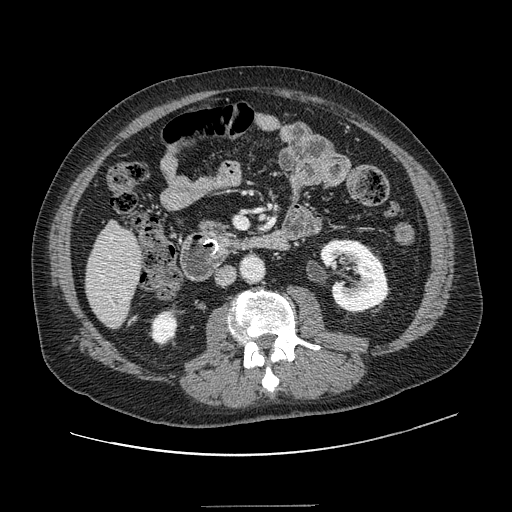

CT. Abdomen.
The pancreas is located at 198, 219, 235, 253.